240x240; Slice 93/155
FLAIR MRI.
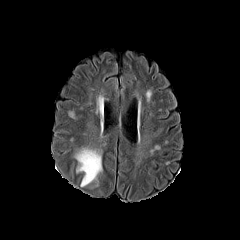
T1-weighted magnetic resonance.
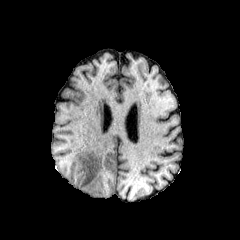
Post-contrast T1-weighted magnetic resonance.
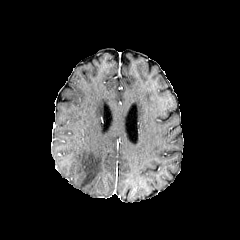
T2-weighted MRI.
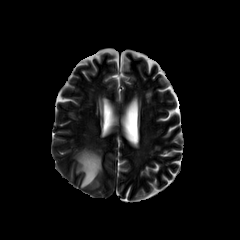
The edema is at left=75, top=148, right=102, bottom=186.